Head; Image size 240x240
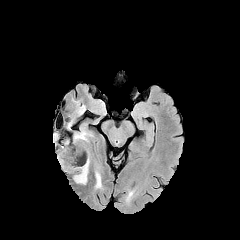
FLAIR magnetic resonance.
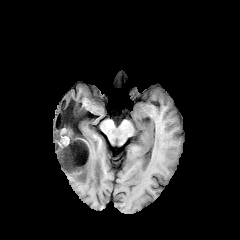
T1-weighted MRI.
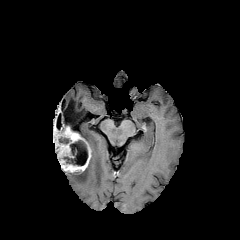
Same slice, post-contrast T1-weighted MR image.
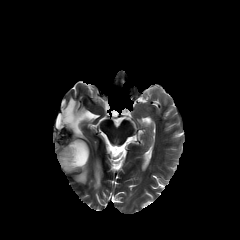
Same slice, T2-weighted magnetic resonance.
• edema: [73, 157, 101, 187], [66, 98, 92, 143]
• enhancing tumor: [58, 143, 89, 171], [53, 124, 60, 145], [66, 126, 82, 143]
• non-enhancing tumor core: [56, 122, 72, 145], [66, 102, 74, 119], [64, 138, 91, 165]